FLAIR MR.
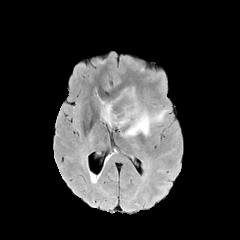
T1-weighted MR image.
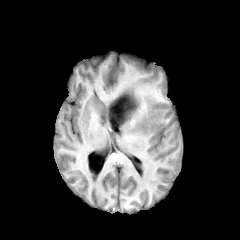
Post-contrast T1-weighted magnetic resonance.
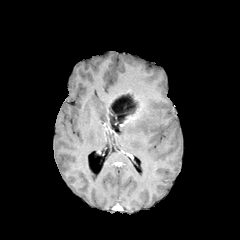
T2-weighted MR image.
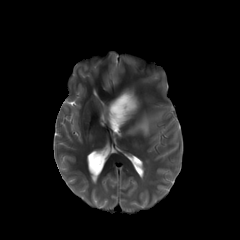
Head
Findings:
* non-enhancing tumor core: <box>108,92,138,131</box>
* edema: <box>101,101,108,125</box>, <box>125,109,166,135</box>